CT scan slice, Slice 443 of 751, Field of view 400 mm wide, 0.80 mm slice spacing

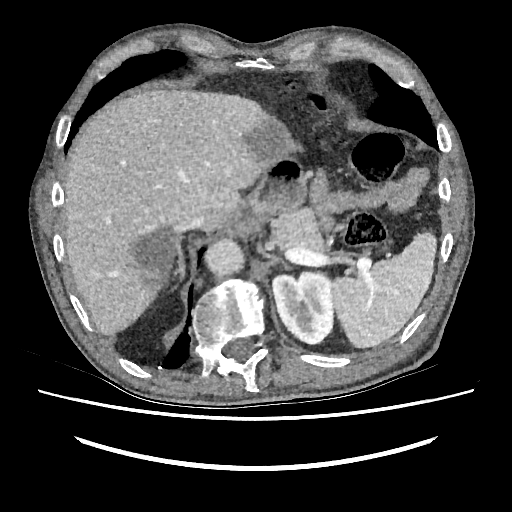 kidney: box=[273, 272, 332, 343] | liver: box=[64, 89, 300, 334] | hepatic lesion: box=[127, 225, 175, 290]; box=[245, 116, 290, 160]